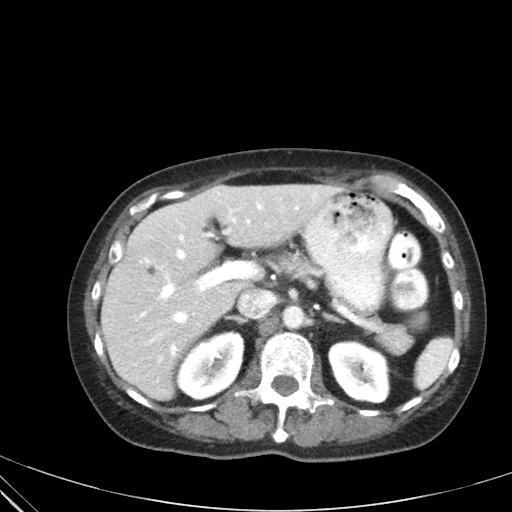 CT

2 pancreas regions are located at bbox=[351, 307, 407, 348]; bbox=[265, 250, 345, 301].